FLAIR MR image.
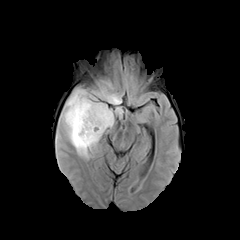
T1-weighted magnetic resonance.
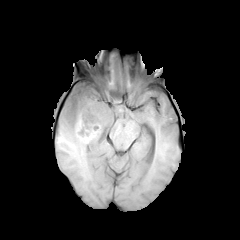
Post-contrast T1-weighted magnetic resonance.
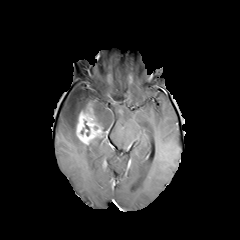
T2-weighted magnetic resonance.
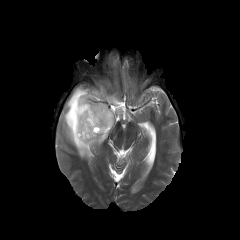
240x240 px | Head
• enhancing tumor: 76,107,105,144
• edema: 55,85,124,160